Computed tomography. Slice 260/422.
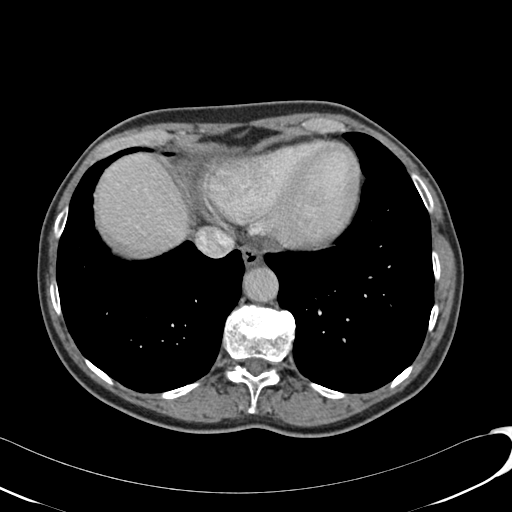 Liver: box=[97, 155, 189, 254].